FLAIR MR image.
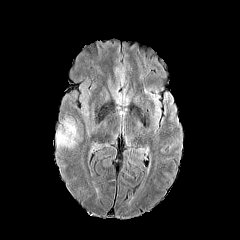
T1-weighted MRI.
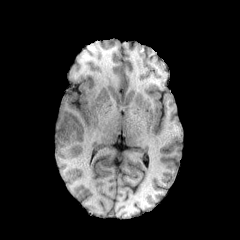
Post-contrast T1-weighted MRI.
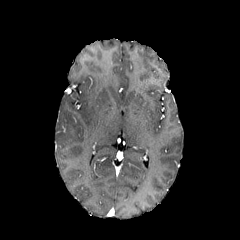
T2-weighted MR image.
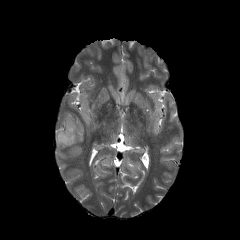
2 edema regions are bounded by (82, 86, 91, 105), (56, 118, 77, 148).